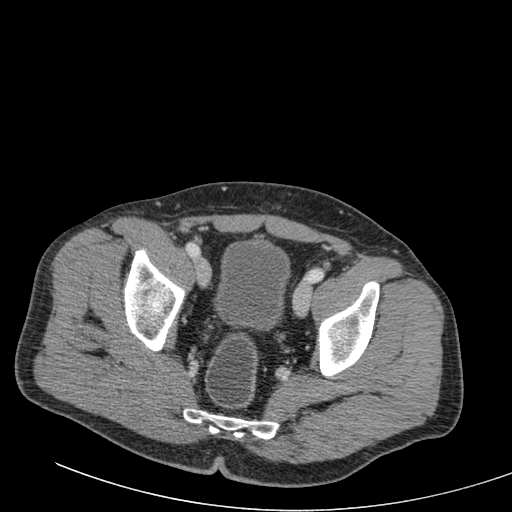
CT, 512x512
<segmentation>
  <urinary_bladder>213 240 289 330</urinary_bladder>
</segmentation>